Slice 7/19. Pelvis.
T2-weighted MR image.
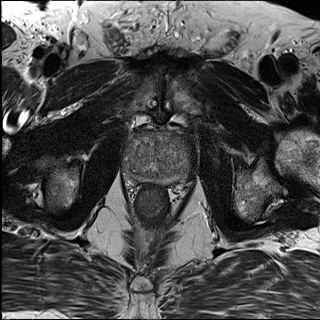
ADC magnetic resonance.
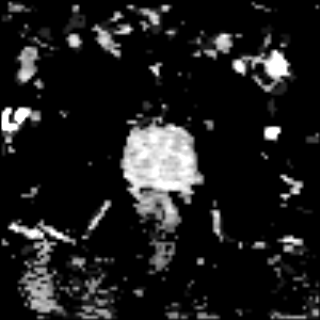
Prostate transition zone — <box>124,131,193,179</box>.
Prostate peripheral zone — <box>126,166,193,186</box>.